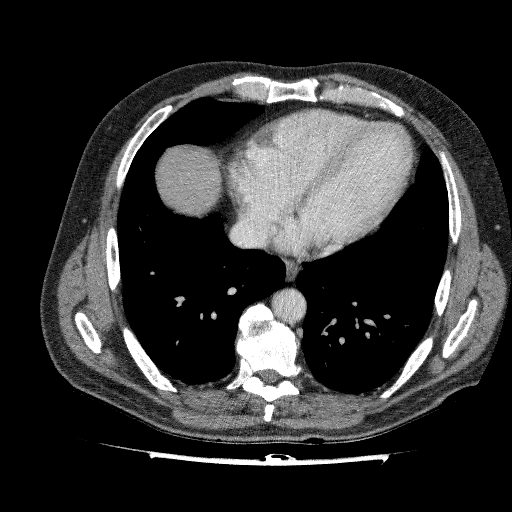

CT image

Annotated regions:
* liver: 155 146 222 216